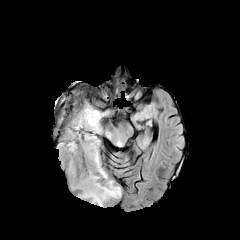
FLAIR magnetic resonance.
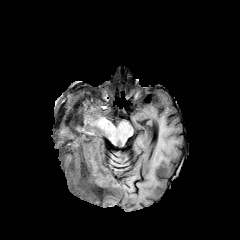
T1-weighted magnetic resonance.
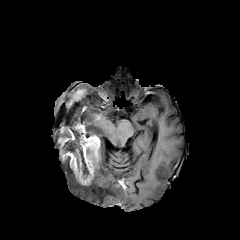
Post-contrast T1-weighted MR of the same slice.
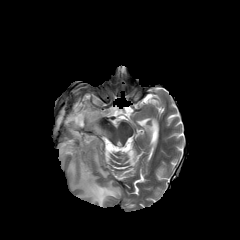
T2-weighted magnetic resonance of the same slice.
Head
{
  "enhancing_tumor": [
    "box=[60, 119, 100, 185]"
  ],
  "edema": [
    "box=[67, 160, 121, 206]",
    "box=[77, 102, 110, 137]"
  ],
  "non-enhancing_tumor_core": [
    "box=[60, 126, 88, 175]",
    "box=[90, 156, 100, 174]"
  ]
}